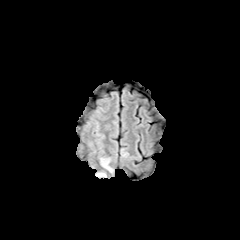
FLAIR MRI.
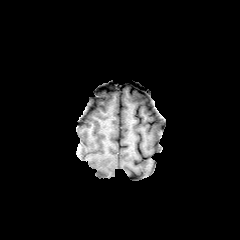
T1-weighted MR image.
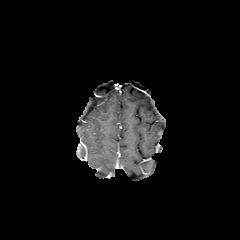
Same slice, post-contrast T1-weighted magnetic resonance.
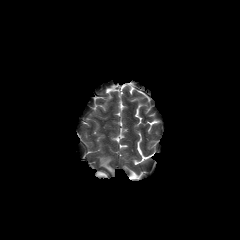
T2-weighted magnetic resonance.
240x240
* edema: <box>96,157,113,177</box>